CT

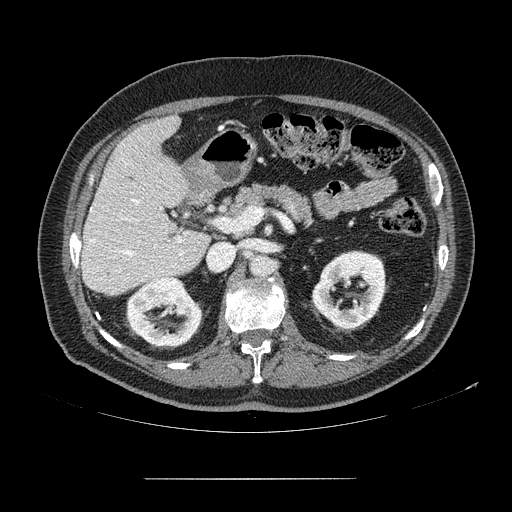

The pancreas is located at 224, 182, 316, 230.